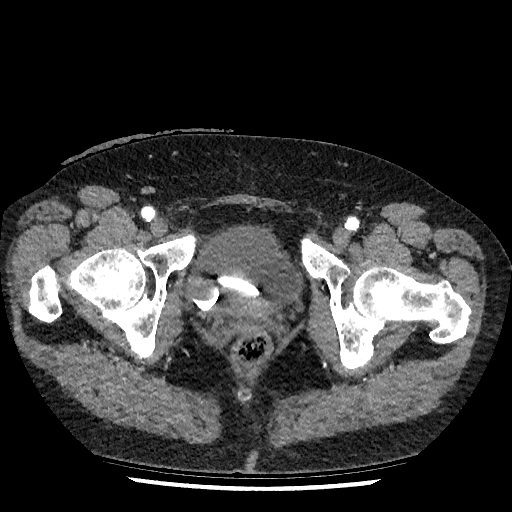

CT scan slice
2 urinary bladder regions are located at x1=206 y1=280 x2=241 y2=321, x1=189 y1=225 x2=296 y2=304.